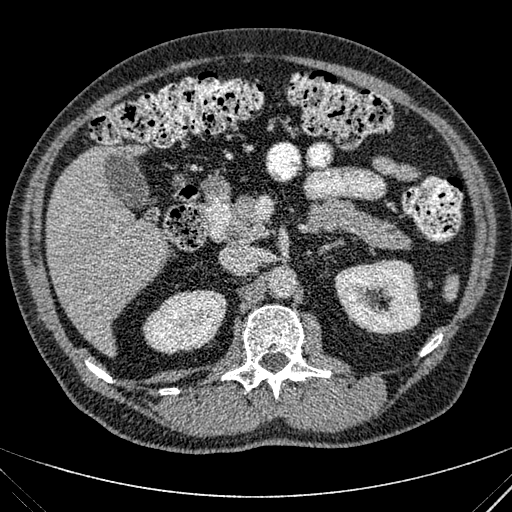
CT image; Liver
Segmented structures:
- liver: [45, 144, 169, 357]
- kidney: [143, 290, 225, 353], [335, 260, 419, 333]